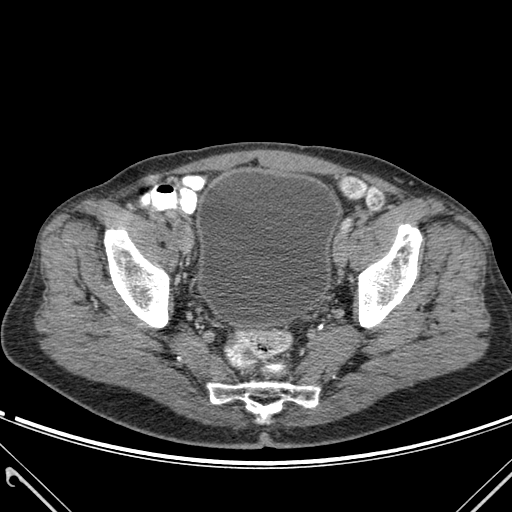

Lower abdomen. CT.

{"urinary_bladder": ["199 172 337 322"], "bone": ["358 224 421 327", "104 229 168 327", "208 382 319 421"]}